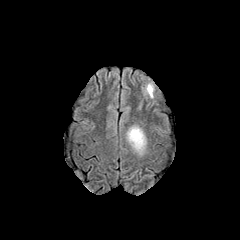
FLAIR MR.
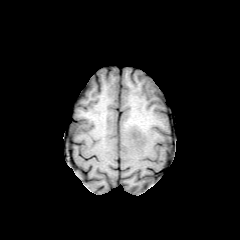
T1-weighted magnetic resonance.
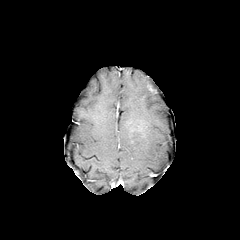
Same slice, post-contrast T1-weighted MR.
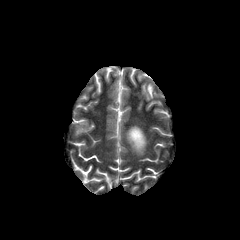
T2-weighted MRI.
240x240
{"edema": ["l=126, t=125, r=146, b=154"]}